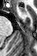
Magnetic resonance.
Anterior hippocampus — (19,7,25,12).